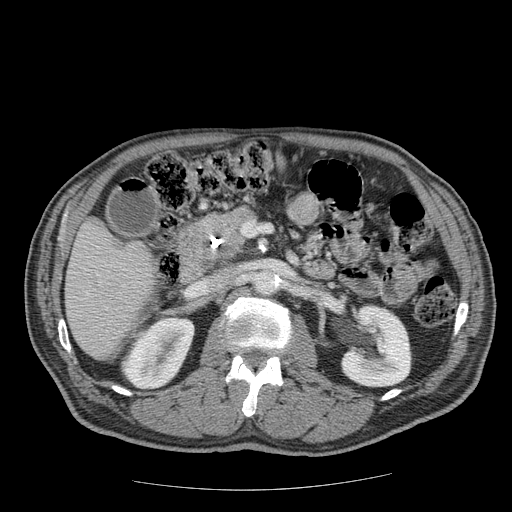
CT image. The pancreatic tumor appears at [x1=188, y1=215, x2=242, y2=263]. The pancreas is bounded by [x1=198, y1=205, x2=260, y2=267].